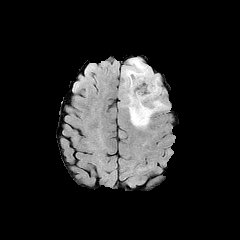
FLAIR MRI.
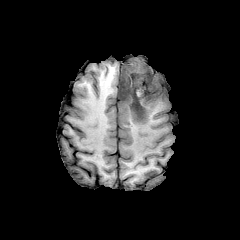
Same slice, T1-weighted MR image.
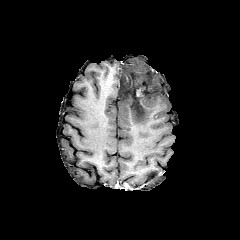
Same slice, post-contrast T1-weighted magnetic resonance.
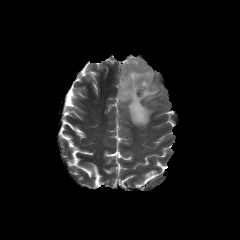
T2-weighted MR image.
Findings:
- edema: (120,58,164,127)
- non-enhancing tumor core: (122,72,153,116)